Slice 65 of 104 | Computed tomography | 512x512 px

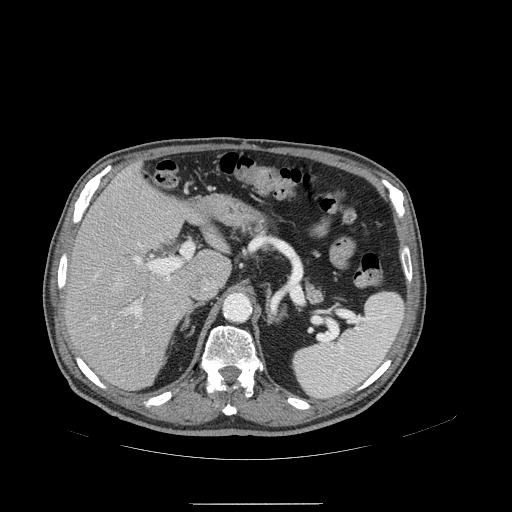 * pancreas: region(302, 273, 328, 305); region(235, 220, 272, 239)